Brain
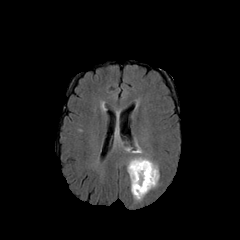
FLAIR MR.
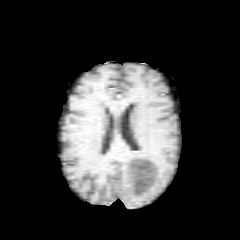
Same slice, T1-weighted MR image.
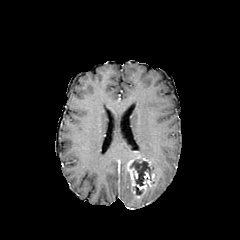
Post-contrast T1-weighted MR of the same slice.
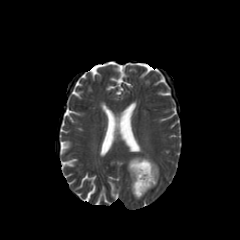
Same slice, T2-weighted MR image.
The non-enhancing tumor core appears at <bbox>130, 160, 151, 185</bbox>. The enhancing tumor is at <bbox>127, 160, 155, 190</bbox>. 2 edema regions are located at <bbox>127, 156, 159, 201</bbox>, <bbox>133, 138, 143, 153</bbox>.